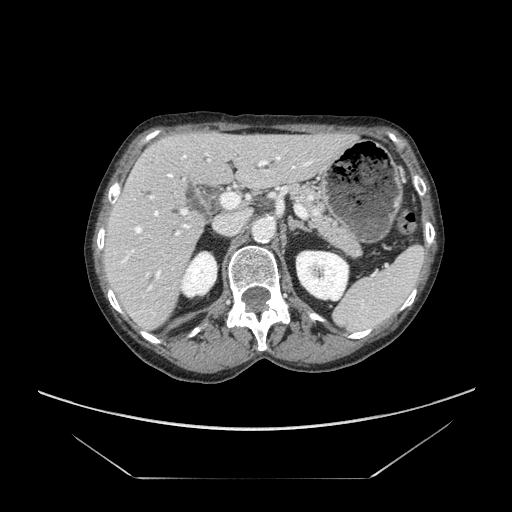

CT scan slice. Abdomen.

Annotated regions:
* pancreas: (275, 182, 365, 260)